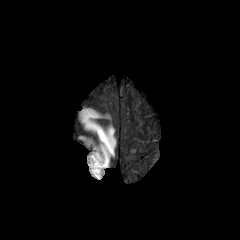
FLAIR MRI.
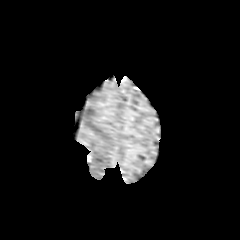
Same slice, T1-weighted MRI.
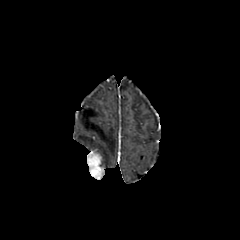
Post-contrast T1-weighted MR image.
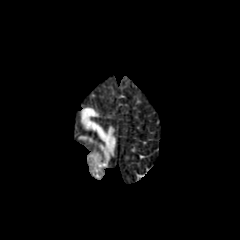
T2-weighted MR image.
Brain
<segmentation>
  <enhancing_tumor>rect(87, 148, 106, 179)</enhancing_tumor>
  <edema>rect(79, 136, 93, 145); rect(80, 108, 115, 167)</edema>
</segmentation>